CT image, Abdomen, Slice 383 of 871 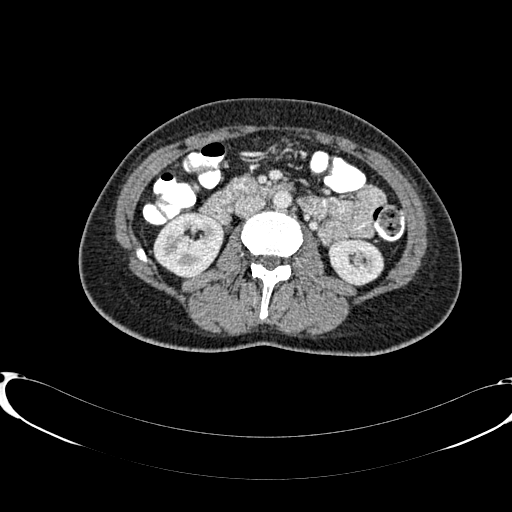
Kidney — [330,241,382,283], [155,214,222,276].